Slice 28/85, CT, 512x512 px 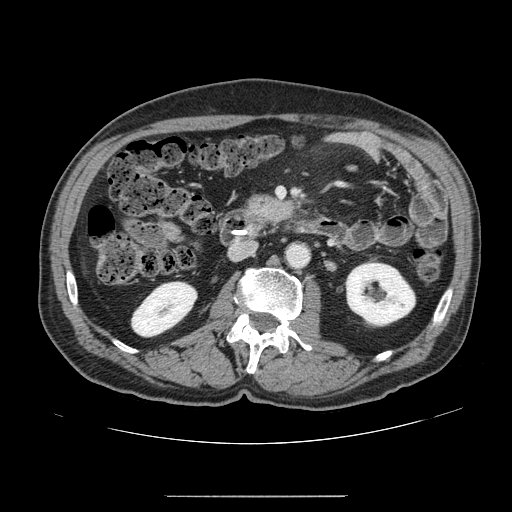 Pancreas: bounding box box(246, 192, 270, 199).
Pancreatic tumor: bounding box box(246, 194, 295, 223).